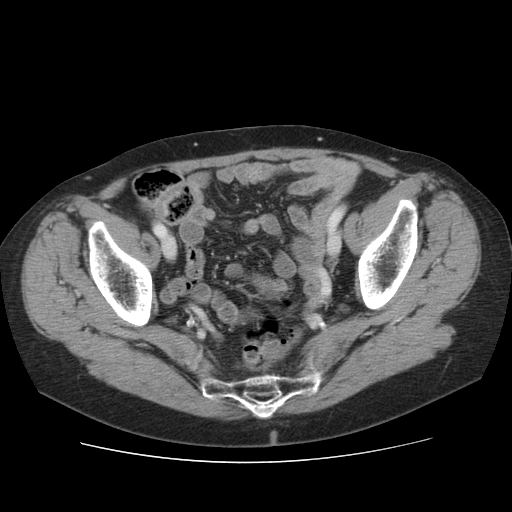

CT slice. 512x512.
bone: <box>201,320,370,416</box>, <box>354,198,419,313</box>, <box>87,221,157,331</box>, <box>149,332,201,370</box>